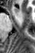 35x53; MR
Annotated regions:
* anterior hippocampus: [14,8,19,14]